MR. Hippocampus. Slice index 8.
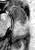 anterior hippocampus: (left=11, top=6, right=27, bottom=20) | posterior hippocampus: (left=20, top=21, right=24, bottom=23)